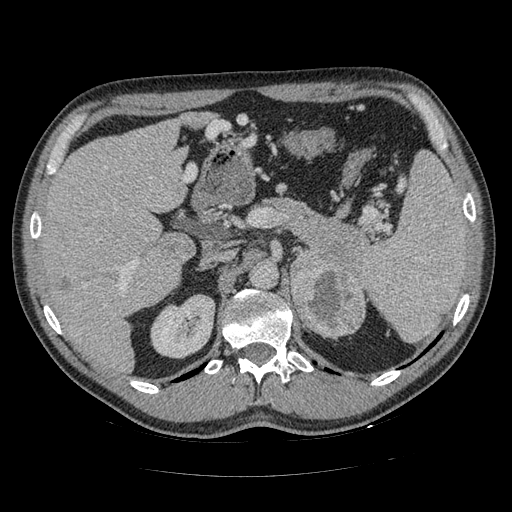
CT, Image size 512x512

<segmentation>
  <pancreatic_tumor>box=[291, 249, 365, 336]</pancreatic_tumor>
  <pancreas>box=[267, 199, 367, 289]</pancreas>
</segmentation>